FLAIR MR image.
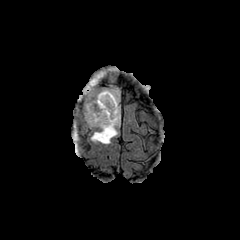
T1-weighted MR.
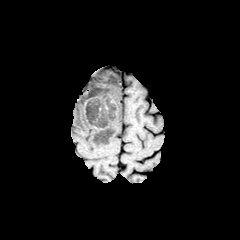
Post-contrast T1-weighted magnetic resonance.
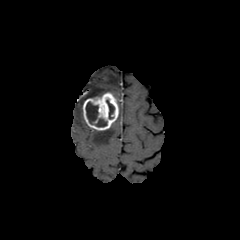
T2-weighted MRI.
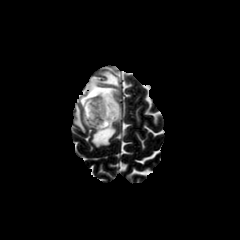
Brain
Non-enhancing tumor core at box(86, 102, 98, 124); box(106, 100, 114, 118); box(96, 119, 106, 126).
Edema at box(91, 106, 120, 146); box(75, 108, 84, 131); box(84, 71, 118, 97).
Enhancing tumor at box(83, 92, 118, 130).